FLAIR MR image.
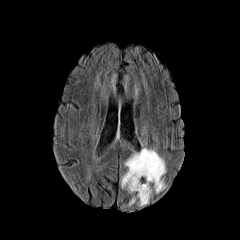
T1-weighted MRI.
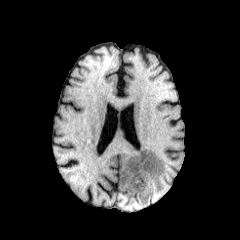
Post-contrast T1-weighted MR image.
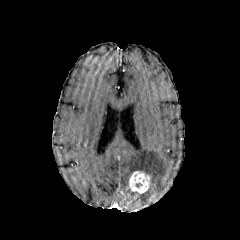
T2-weighted MR.
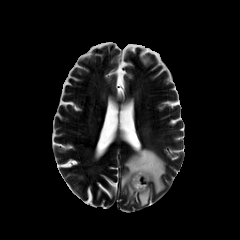
Enhancing tumor: bounding box (129, 170, 151, 193).
Edema: bounding box (119, 149, 167, 194), (128, 187, 152, 206).